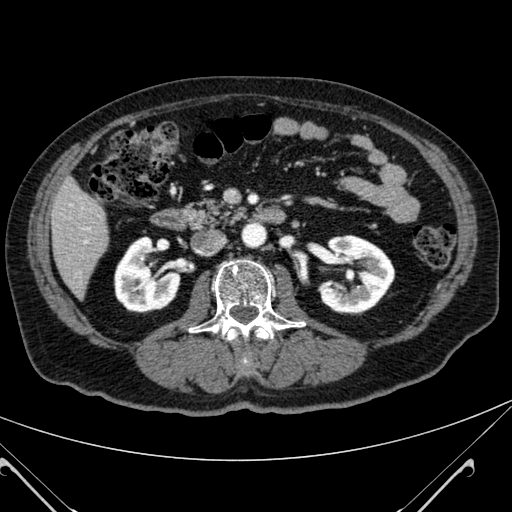

Computed tomography; Image size 512x512
{"kidney": ["box(115, 237, 179, 311)", "box(318, 236, 393, 311)"], "liver": ["box(51, 180, 106, 295)"]}